Pelvis. CT scan slice. 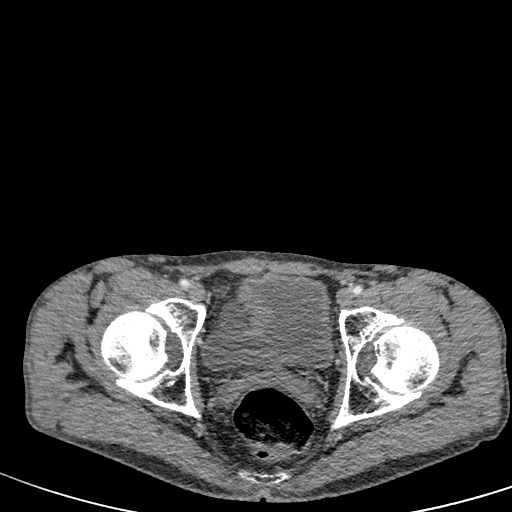

Annotated regions:
• urinary bladder: rect(202, 273, 331, 372)